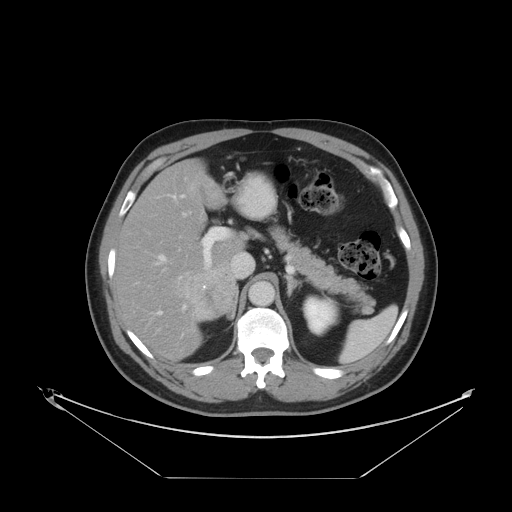 Computed tomography

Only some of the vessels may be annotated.
The liver tumor is located at (182,268,237,321). 8 hepatic vessel regions appear at (182,213,185,215), (203,226,228,268), (159,255,164,260), (181,195,183,197), (179,277,181,278), (182,306,185,309), (157,311,161,314), (169,195,175,198).